Abdomen | Field of view 427 mm wide, 5.00 mm slice spacing | CT slice
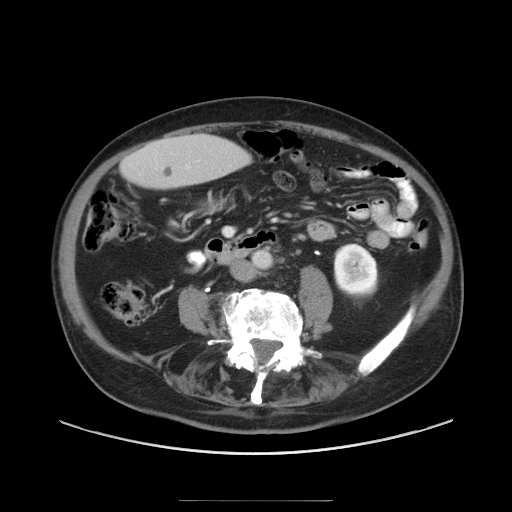
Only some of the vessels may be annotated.
{
  "hepatic_vessel": [
    "187,166,190,168"
  ]
}